Field of view 240 mm wide, 1.00 mm slice spacing. Image size 240x240.
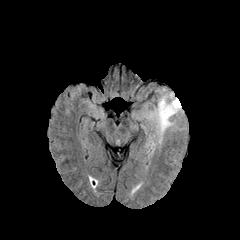
FLAIR MR.
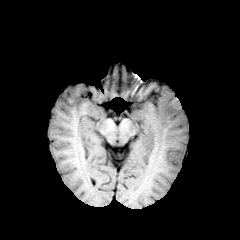
T1-weighted MR.
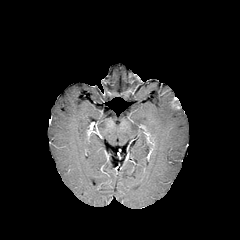
Post-contrast T1-weighted magnetic resonance of the same slice.
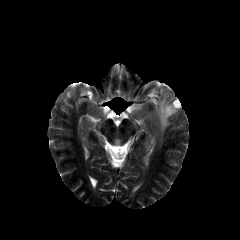
T2-weighted MR.
The edema appears at {"x1": 133, "y1": 87, "x2": 186, "y2": 142}. The enhancing tumor is at {"x1": 169, "y1": 96, "x2": 181, "y2": 110}.